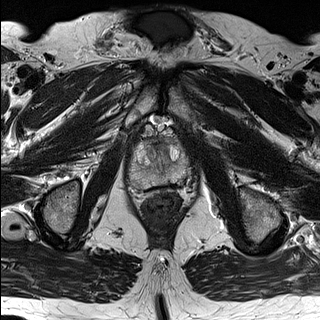
T2-weighted magnetic resonance.
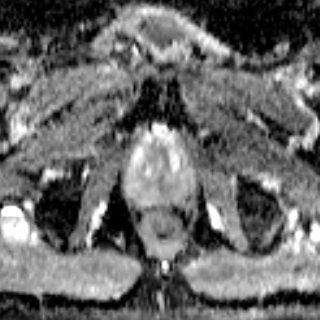
ADC MR.
Image size 320x320
Prostate peripheral zone at bbox(129, 144, 191, 188).
Prostate transition zone at bbox(134, 140, 181, 173).